Slice 358 of 519, Image size 512x512, CT scan slice
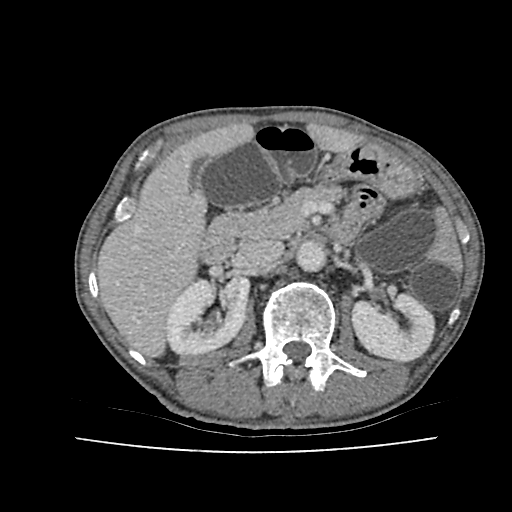

Segmented structures:
- liver: box(311, 127, 356, 148); box(98, 127, 250, 353)
- kidney: box(166, 278, 248, 353); box(352, 295, 433, 360)